Image size 240x240, Brain
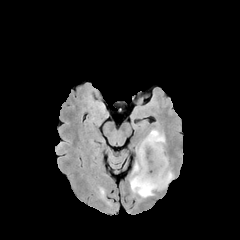
FLAIR MRI.
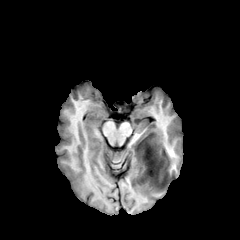
Same slice, T1-weighted magnetic resonance.
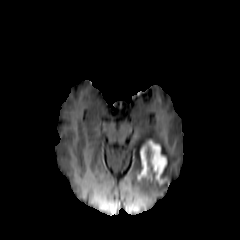
Post-contrast T1-weighted MR image of the same slice.
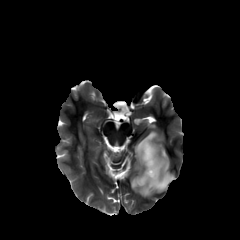
T2-weighted MR of the same slice.
non-enhancing tumor core: [146, 146, 158, 183] | enhancing tumor: [137, 140, 166, 184] | edema: [130, 128, 174, 197]